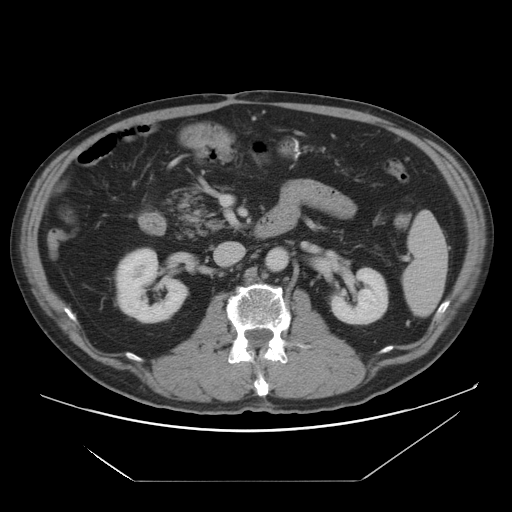
CT image; Abdomen
Kidney: left=332, top=268, right=387, bottom=323; left=118, top=249, right=186, bottom=321.